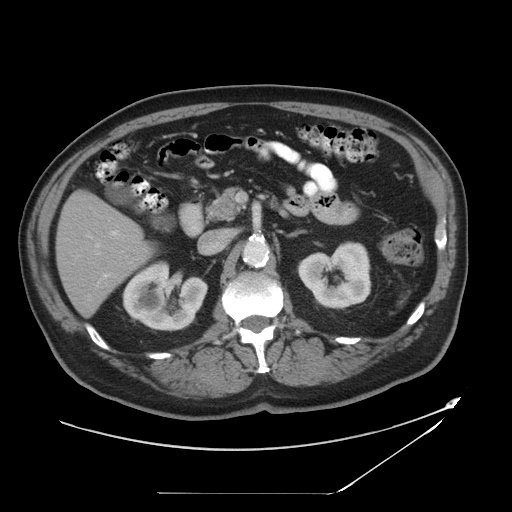

CT slice
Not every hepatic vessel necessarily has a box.
8 hepatic vessel regions are located at 109 226 118 238, 95 274 116 287, 126 248 127 249, 133 235 137 242, 87 294 91 300, 95 243 99 247, 122 236 124 238, 97 253 99 254.